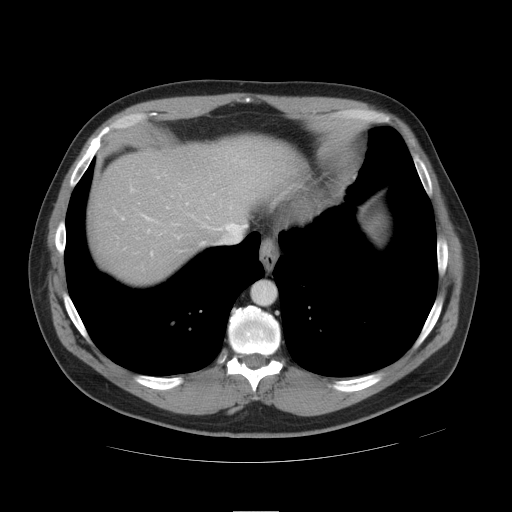
CT
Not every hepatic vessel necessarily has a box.
Annotated regions:
- hepatic vessel: 131:189:132:190, 205:226:221:229, 226:223:233:227